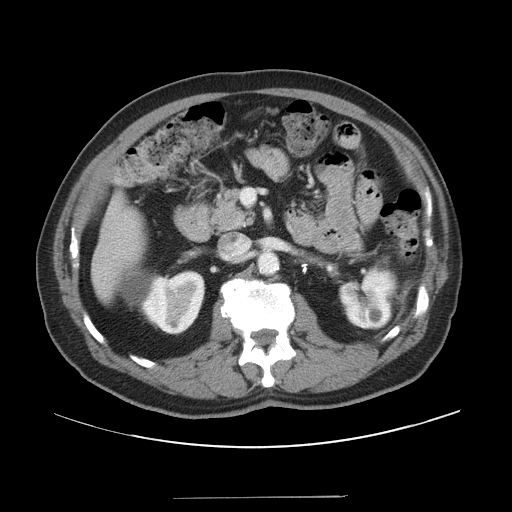
Abdomen | Computed tomography

<segmentation>
  <pancreas>x1=211 y1=189 x2=255 y2=231</pancreas>
</segmentation>